Head
FLAIR magnetic resonance.
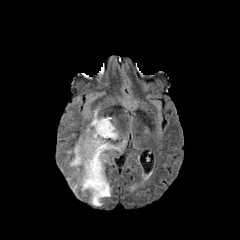
T1-weighted MR.
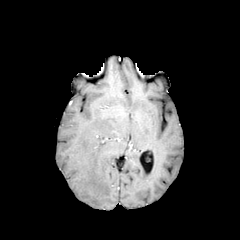
Post-contrast T1-weighted magnetic resonance.
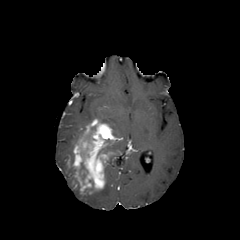
T2-weighted MR image.
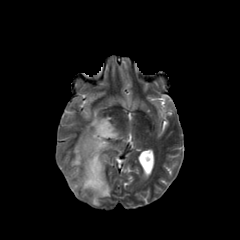
Enhancing tumor = 73 119 120 192.
Non-enhancing tumor core = 79 162 87 184.
Edema = 108 138 127 152, 91 108 119 137, 66 164 79 196, 82 174 111 206.